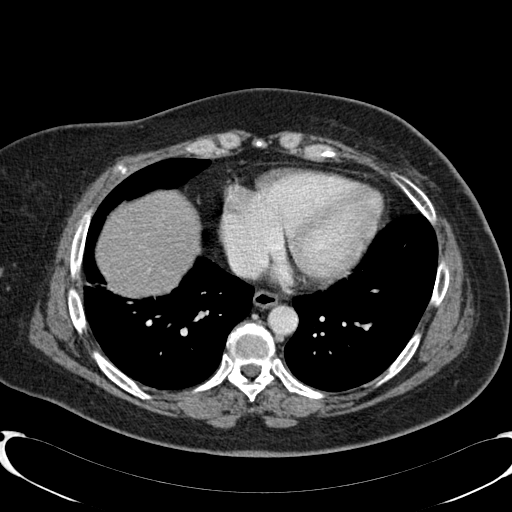 Abdomen; Image size 512x512; Computed tomography
The liver appears at 97,192,198,293.